Liver. CT image. 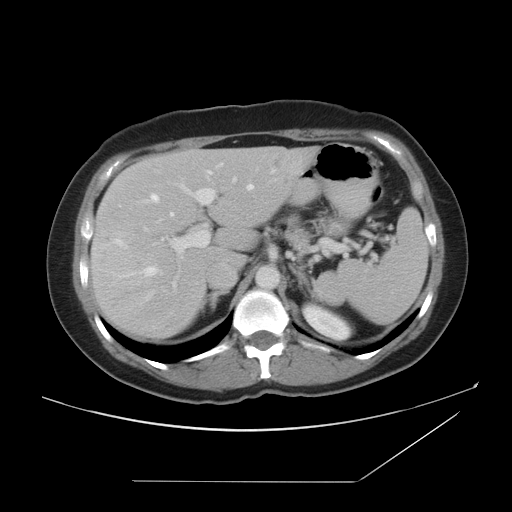 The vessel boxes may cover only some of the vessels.
Top 15 of 16 hepatic vessel regions: <box>115,239,126,247</box>, <box>247,185,253,189</box>, <box>271,169,274,172</box>, <box>232,178,236,181</box>, <box>218,163,222,166</box>, <box>144,227,146,229</box>, <box>153,243,156,244</box>, <box>161,237,164,239</box>, <box>146,291,153,300</box>, <box>141,267,162,275</box>, <box>169,224,209,253</box>, <box>207,171,211,179</box>, <box>151,194,158,202</box>, <box>171,213,173,215</box>, <box>180,184,214,203</box>.
Liver tumor: <box>282,177,290,185</box>, <box>277,160,288,167</box>.